Abdomen | Slice index 27 | CT

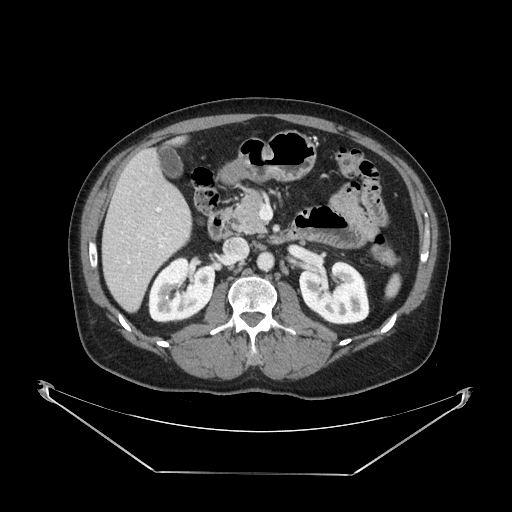
Findings:
• pancreas: <box>227,188,265,233</box>